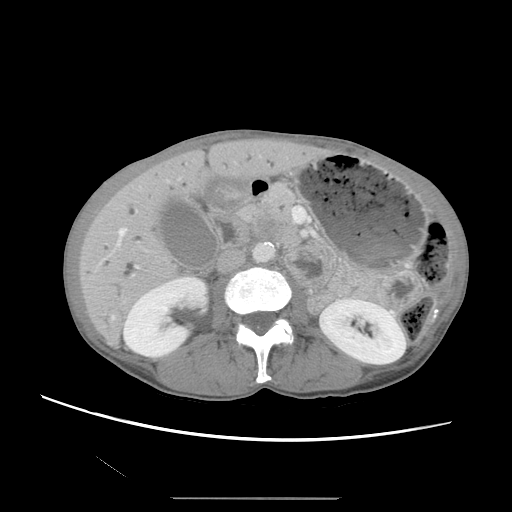 Computed tomography

Pancreatic tumor: bounding box box(254, 205, 286, 239).
Pancreas: bounding box box(241, 186, 297, 248).